FLAIR MR image.
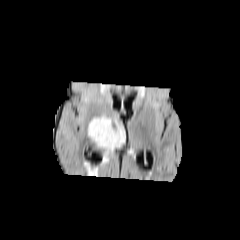
T1-weighted MRI.
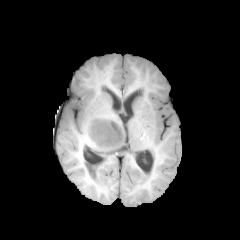
Post-contrast T1-weighted MR image.
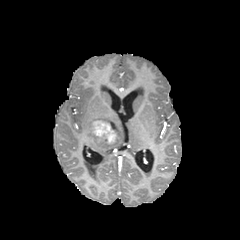
T2-weighted MR image.
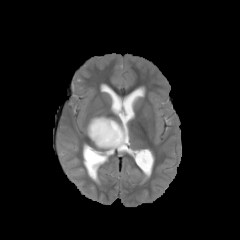
Head, Image size 240x240
Non-enhancing tumor core: bounding box (left=90, top=117, right=119, bottom=142), (left=94, top=136, right=112, bottom=145).
Edema: bounding box (left=86, top=120, right=123, bottom=149).
Enhancing tumor: bounding box (left=91, top=120, right=116, bottom=143).